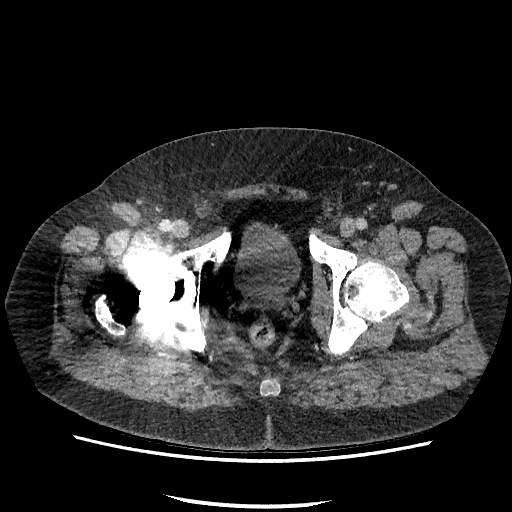

CT scan slice
{"urinary_bladder": ["<bbox>237, 222, 300, 297</bbox>"]}